Field of view 313 mm wide, 5.00 mm slice spacing | Slice 16/32 | CT
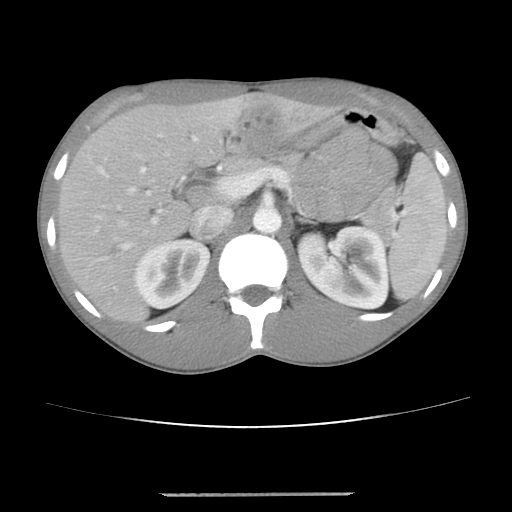
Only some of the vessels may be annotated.
Hepatic vessel = 142:169:145:171, 148:193:149:194, 152:219:157:223, 194:138:196:140, 131:189:134:192.
Liver tumor = 222:106:284:157.